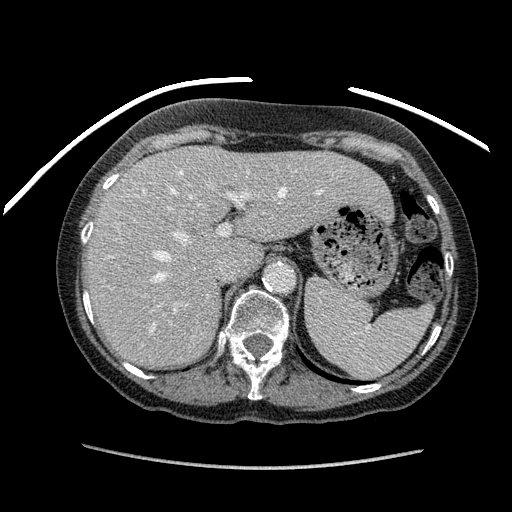

Image size 512x512, CT image
- liver: l=85, t=146, r=392, b=367